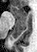
Hippocampus | 37x52 | MRI slice
<segmentation>
  <anterior_hippocampus><box>10,6,26,18</box></anterior_hippocampus>
  <posterior_hippocampus><box>10,37,12,40</box>, <box>10,19,25,38</box></posterior_hippocampus>
</segmentation>